CT scan slice; Abdomen

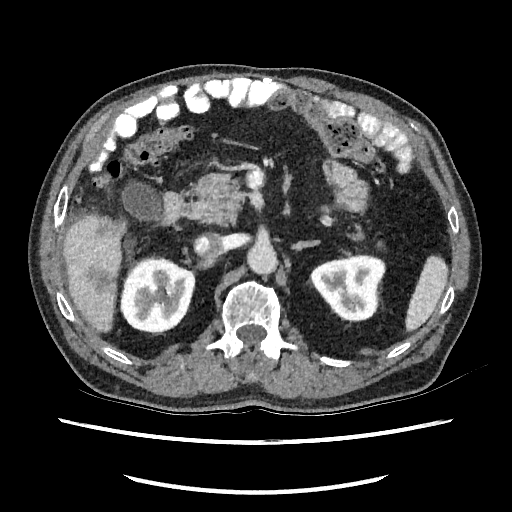 <segmentation>
  <kidney>(left=310, top=253, right=385, bottom=321), (left=120, top=257, right=194, bottom=332)</kidney>
  <liver>(left=63, top=215, right=121, bottom=331)</liver>
  <hepatic_lesion>(left=88, top=266, right=115, bottom=292), (left=95, top=217, right=124, bottom=235)</hepatic_lesion>
</segmentation>